Field of view 240x240 mm. Slice index 37. Brain.
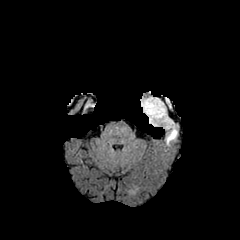
FLAIR MR image.
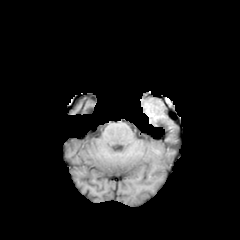
T1-weighted MR.
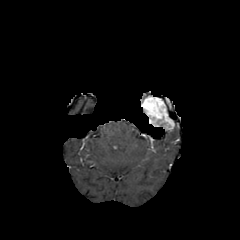
Post-contrast T1-weighted magnetic resonance of the same slice.
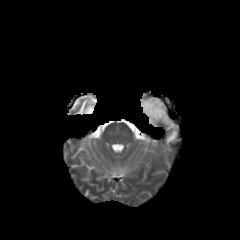
T2-weighted magnetic resonance of the same slice.
Edema at 167, 128, 177, 144.
Enhancing tumor at 140, 97, 174, 129.